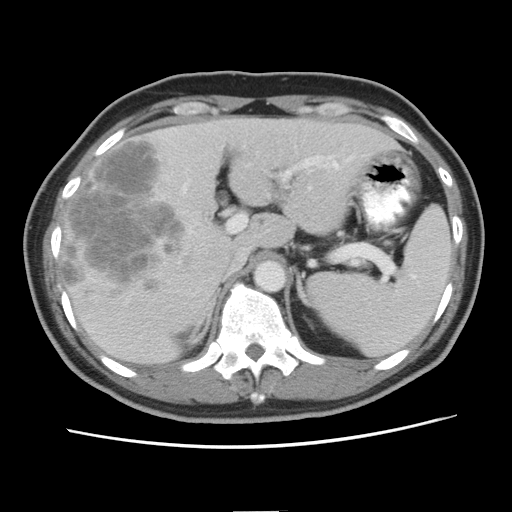
512x512; CT image

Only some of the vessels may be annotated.
hepatic vessel: box=[302, 156, 338, 168]; box=[188, 180, 190, 182]; box=[182, 184, 186, 192]; box=[228, 215, 246, 231] | liver tumor: box=[63, 139, 184, 291]